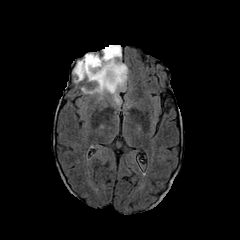
FLAIR magnetic resonance.
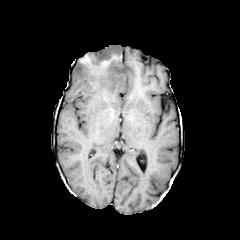
T1-weighted MRI.
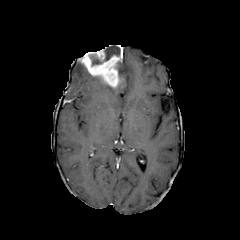
Post-contrast T1-weighted MR.
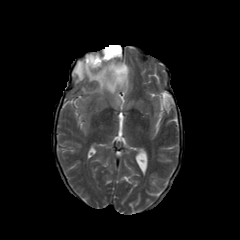
Same slice, T2-weighted magnetic resonance.
Brain.
{
  "edema": [
    "box(72, 61, 129, 106)"
  ],
  "enhancing_tumor": [
    "box(79, 47, 123, 87)"
  ],
  "non-enhancing_tumor_core": [
    "box(104, 45, 120, 60)",
    "box(118, 66, 124, 77)"
  ]
}